FLAIR magnetic resonance.
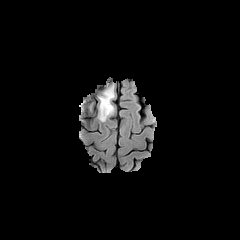
T1-weighted MR.
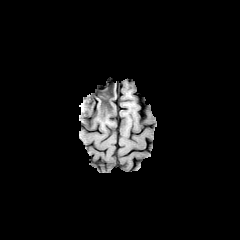
Post-contrast T1-weighted MRI.
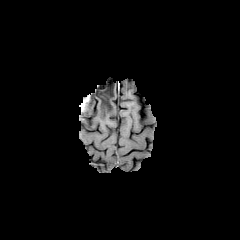
T2-weighted MRI.
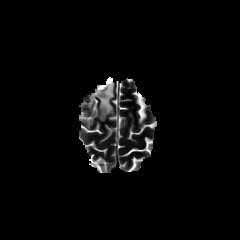
Brain | Image size 240x240
{"edema": ["region(98, 114, 110, 121)", "region(79, 83, 112, 112)"], "non-enhancing_tumor_core": ["region(97, 84, 114, 118)"]}